Slice 52 of 155; 240x240 px; Head
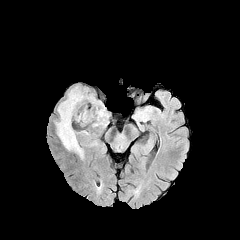
FLAIR magnetic resonance.
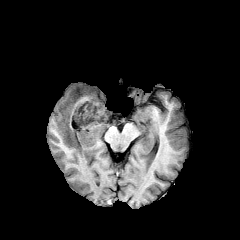
T1-weighted MR.
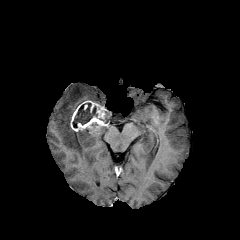
Post-contrast T1-weighted MR image of the same slice.
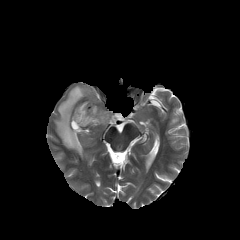
Same slice, T2-weighted magnetic resonance.
Enhancing tumor at region(70, 101, 109, 133).
Non-enhancing tumor core at region(72, 103, 97, 128).
Edema at region(55, 86, 100, 159).